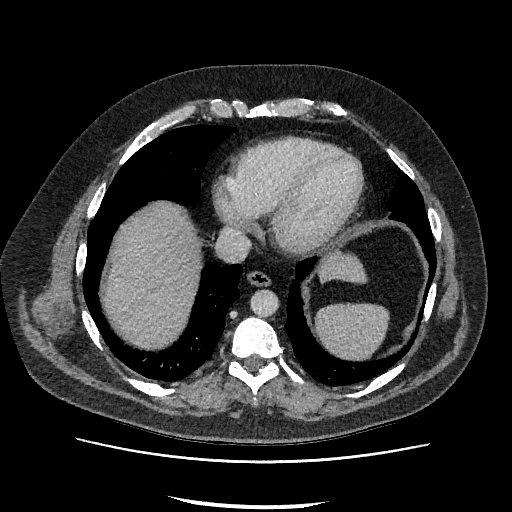
CT slice
Segmented structures:
• liver: bbox=[320, 256, 365, 282]; bbox=[105, 207, 197, 347]